Abdomen | CT slice | Slice 52 of 121
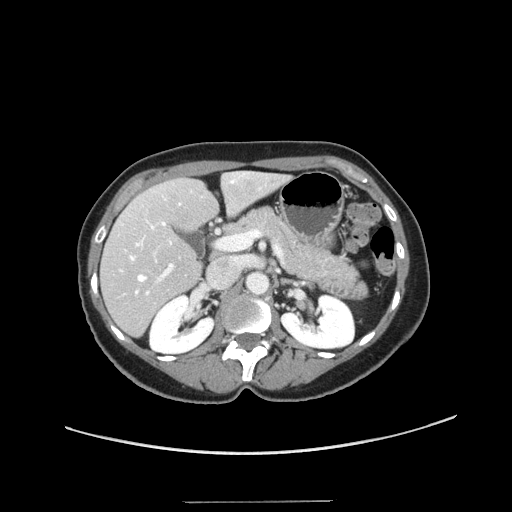

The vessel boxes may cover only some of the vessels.
Hepatic vessel at <box>136,238,143,245</box>, <box>146,291,148,293</box>, <box>138,275,145,280</box>, <box>221,232,249,248</box>, <box>160,264,173,278</box>, <box>130,255,135,259</box>, <box>169,241,171,243</box>, <box>136,290,137,292</box>, <box>151,225,153,227</box>, <box>163,222,165,224</box>.